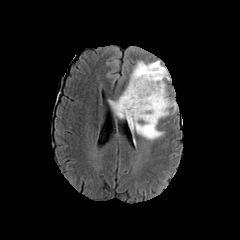
FLAIR MR image.
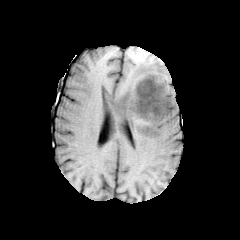
Same slice, T1-weighted MRI.
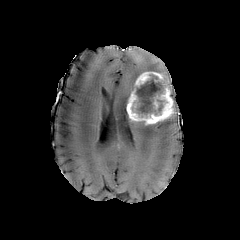
Same slice, post-contrast T1-weighted MR image.
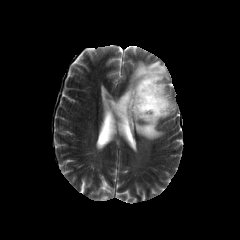
Same slice, T2-weighted MR.
Head
Findings:
• enhancing tumor: bbox=[126, 72, 174, 125]
• edema: bbox=[107, 60, 172, 141]
• non-enhancing tumor core: bbox=[135, 77, 164, 111]